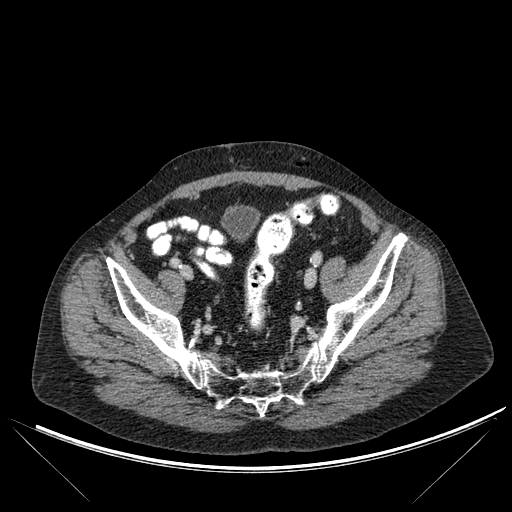 CT
<segmentation>
  <bone>x1=106, y1=233, x2=407, y2=417</bone>
</segmentation>